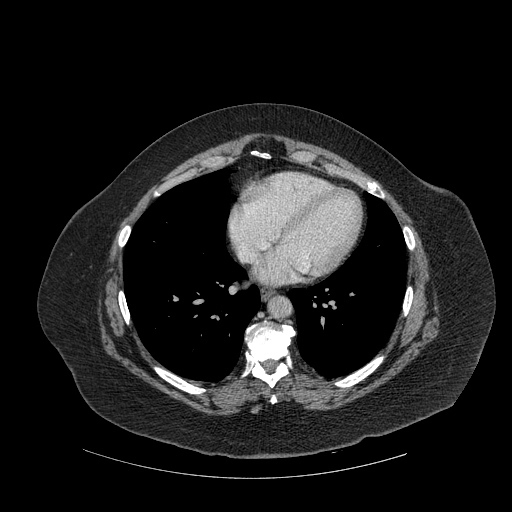 Computed tomography; Thorax

{"bone": ["155:367:205:393", "403:287:412:315", "251:151:269:158", "243:323:294:387", "403:227:414:249", "119:291:129:323", "335:357:382:387", "119:226:130:246"], "lung": ["289:192:405:377", "123:169:260:381"]}